FLAIR MR image.
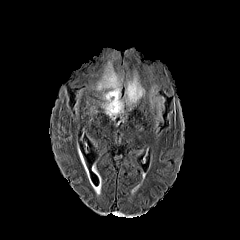
T1-weighted MRI.
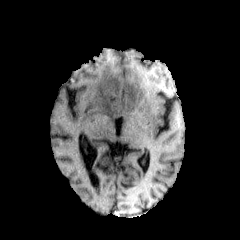
Post-contrast T1-weighted MR image.
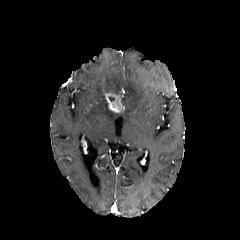
T2-weighted magnetic resonance.
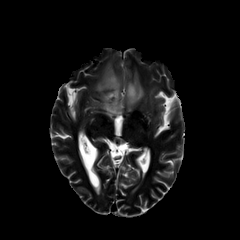
240x240 | Brain
<segmentation>
  <enhancing_tumor>[x1=104, y1=92, x2=124, y2=112]</enhancing_tumor>
  <edema>[x1=92, y1=62, x2=124, y2=100], [x1=99, y1=101, x2=123, y2=120], [x1=122, y1=70, x2=164, y2=124]</edema>
</segmentation>